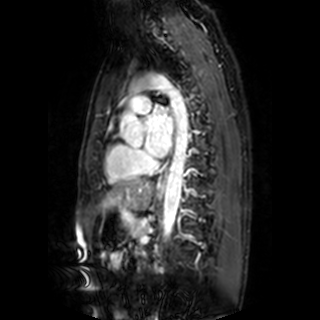 Heart; 320x320 px; MR image
Left atrium at {"x1": 144, "y1": 106, "x2": 172, "y2": 158}.